Slice index 111. 240x240.
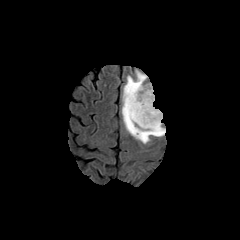
FLAIR MRI.
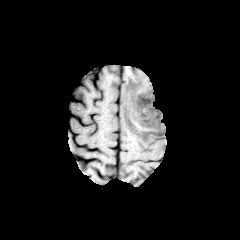
T1-weighted MR image of the same slice.
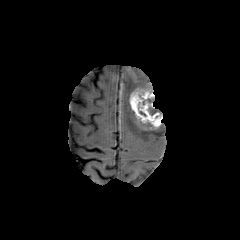
Post-contrast T1-weighted MR.
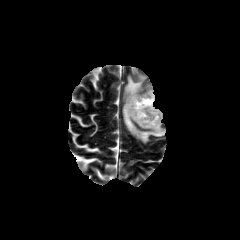
T2-weighted MR image.
The enhancing tumor lies within {"x1": 129, "y1": 83, "x2": 162, "y2": 131}. The edema is bounded by {"x1": 121, "y1": 69, "x2": 165, "y2": 144}.